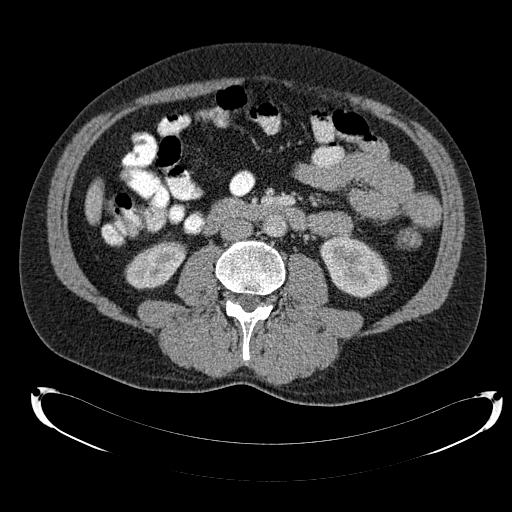
CT slice
2 kidney regions are located at box(321, 234, 387, 296); box(127, 243, 184, 287). The liver is bounded by box(87, 185, 101, 221).